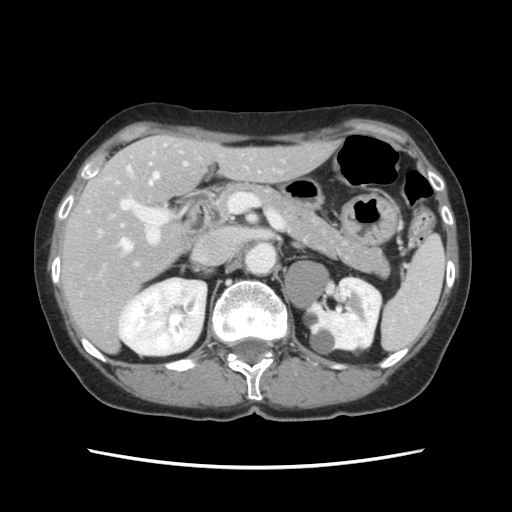

CT image
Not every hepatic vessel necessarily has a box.
7 hepatic vessel regions are located at 164 145 165 146, 183 163 186 165, 126 166 131 174, 120 200 125 209, 120 239 131 250, 153 173 158 179, 149 181 152 184.